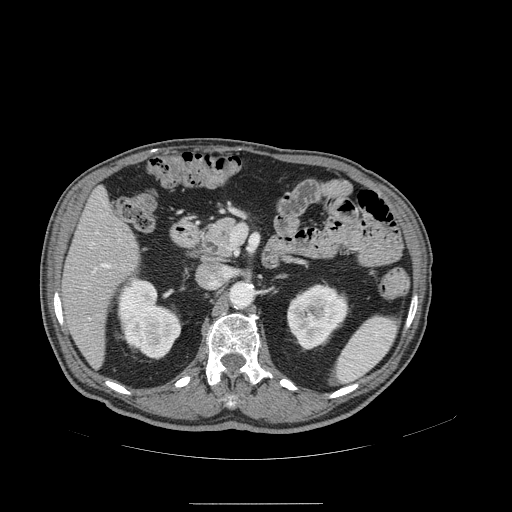 Computed tomography
* pancreatic tumor: rect(219, 217, 237, 227)
* pancreas: rect(201, 215, 243, 259)